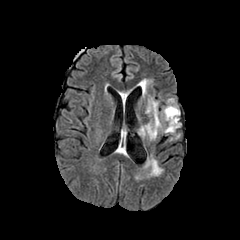
FLAIR magnetic resonance.
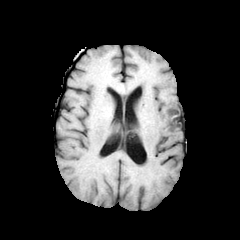
T1-weighted MR of the same slice.
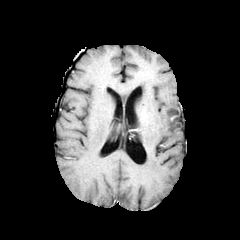
Post-contrast T1-weighted MR.
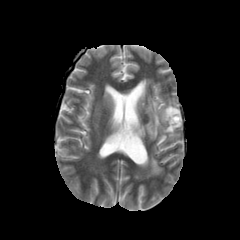
T2-weighted MR.
Head
non-enhancing_tumor_core:
  - region(168, 108, 178, 121)
edema:
  - region(139, 79, 181, 139)
  - region(120, 93, 127, 104)
  - region(147, 158, 162, 175)